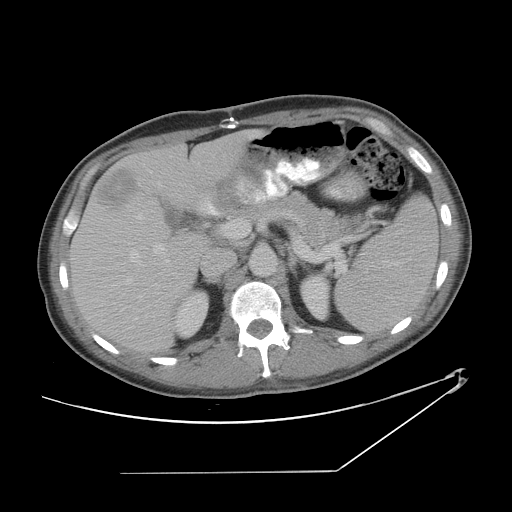 CT; Image size 512x512; Abdomen
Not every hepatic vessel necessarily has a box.
The liver tumor lies within <bbox>95, 168, 141, 212</bbox>. 9 hepatic vessel regions are bounded by <bbox>155, 284, 158, 287</bbox>, <bbox>138, 214, 142, 219</bbox>, <bbox>131, 249, 141, 264</bbox>, <bbox>154, 244, 165, 254</bbox>, <bbox>158, 182, 161, 187</bbox>, <bbox>152, 314, 153, 316</bbox>, <bbox>163, 260, 168, 263</bbox>, <bbox>147, 169, 152, 173</bbox>, <bbox>125, 280, 131, 284</bbox>.